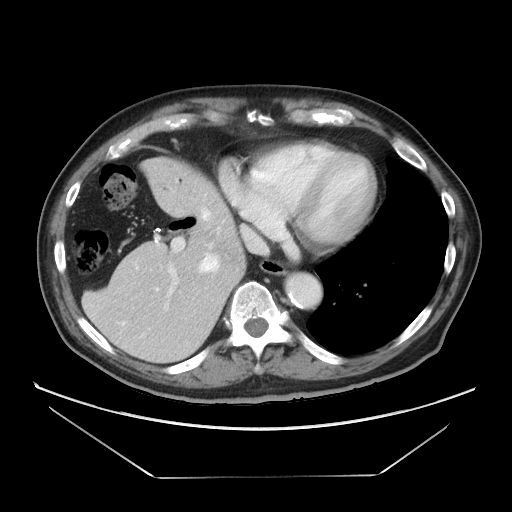
Liver; CT slice

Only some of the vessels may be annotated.
4 hepatic vessel regions are bounded by 166, 263, 177, 297; 164, 301, 168, 308; 172, 238, 184, 251; 198, 253, 218, 272.